Computed tomography. 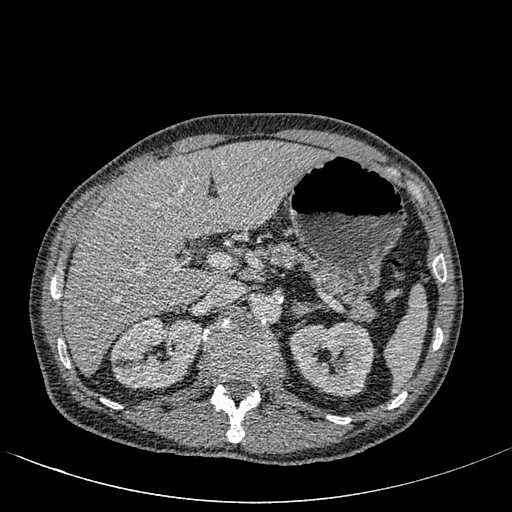 2 kidney regions are located at <box>111,317,202,388</box>, <box>290,322,373,396</box>. 2 liver regions are located at <box>62,142,328,375</box>, <box>235,250,244,257</box>.